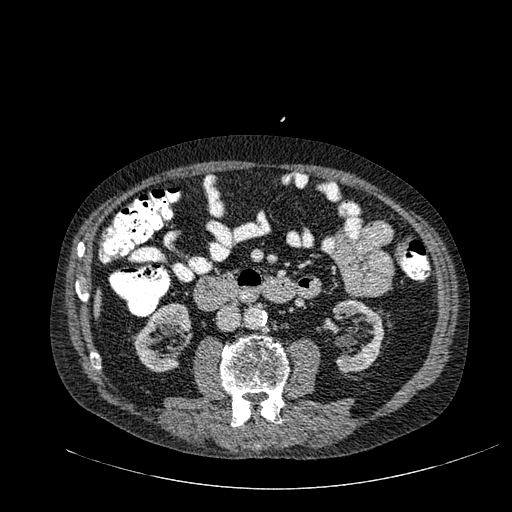

512x512, CT scan slice
Kidney = <bbox>322, 301, 384, 374</bbox>, <bbox>133, 303, 191, 371</bbox>.
Liver = <bbox>93, 288, 100, 317</bbox>.